Slice index 24. CT slice. Abdomen.
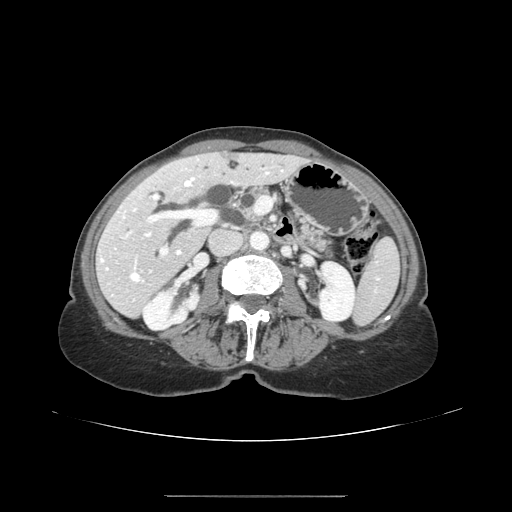

Pancreas — [x1=296, y1=217, x2=332, y2=256], [x1=238, y1=188, x2=277, y2=221].